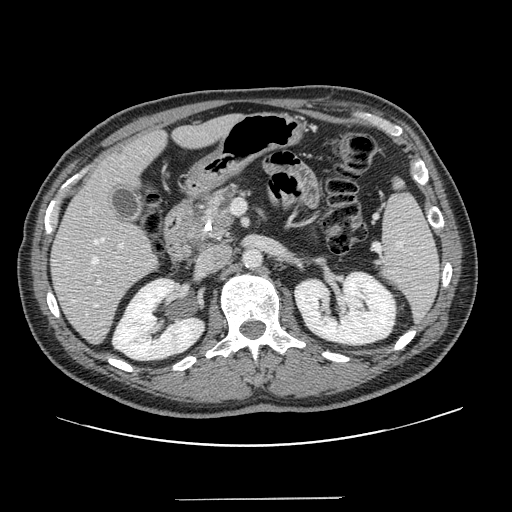 CT image
pancreas: [x1=180, y1=180, x2=252, y2=252]